Slice 29 of 92; CT scan slice; Image size 512x512; Abdomen 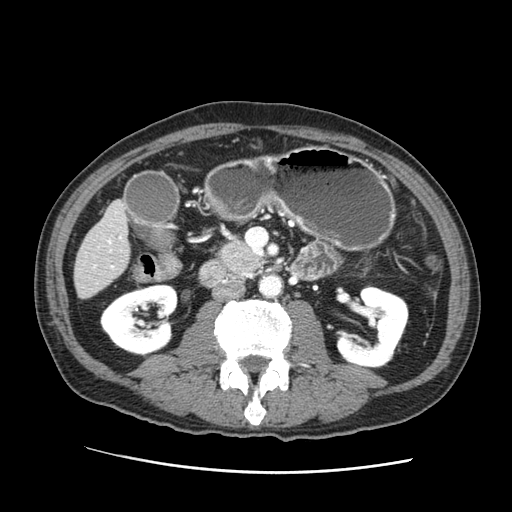 pancreas: rect(218, 240, 260, 276)